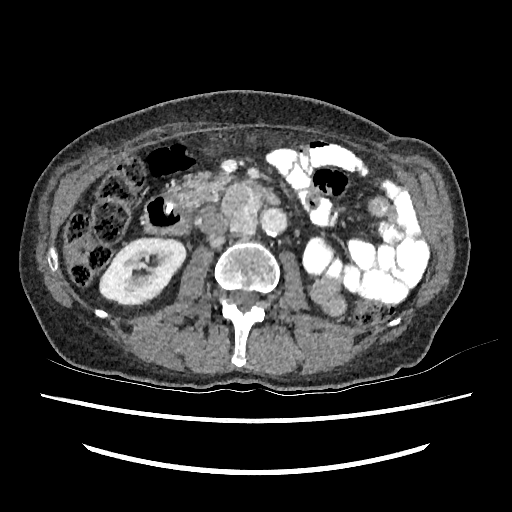

512x512 px; CT slice
Kidney — 100:239:185:303.